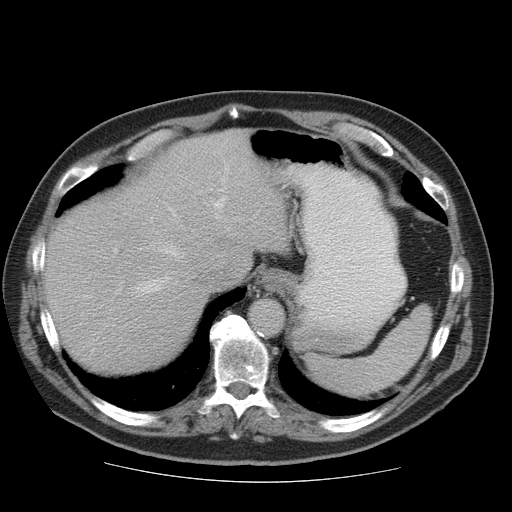
Image size 512x512; CT image; Abdomen
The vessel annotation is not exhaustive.
partial: true
hepatic_vessel:
  # 15 of 18 shown
  - bbox=[204, 196, 227, 211]
  - bbox=[114, 248, 117, 251]
  - bbox=[199, 190, 201, 193]
  - bbox=[213, 151, 228, 172]
  - bbox=[222, 140, 226, 144]
  - bbox=[221, 178, 225, 181]
  - bbox=[115, 281, 122, 294]
  - bbox=[219, 188, 226, 191]
  - bbox=[227, 228, 229, 230]
  - bbox=[147, 236, 149, 237]
  - bbox=[130, 272, 169, 299]
  - bbox=[234, 217, 239, 219]
  - bbox=[167, 205, 179, 217]
  - bbox=[151, 240, 183, 260]
  - bbox=[216, 213, 225, 221]